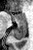 Medial temporal lobe. Image size 33x50. MR.
The posterior hippocampus lies within x1=13 y1=23 x2=27 y2=39. The anterior hippocampus is located at x1=10 y1=14 x2=26 y2=22.